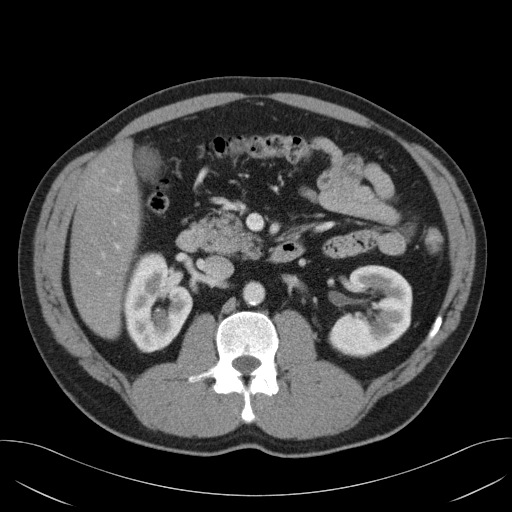

Computed tomography; 512x512; Abdomen

Pancreas — l=203, t=210, r=266, b=261.